Image width 240 mm; Head
FLAIR MR image.
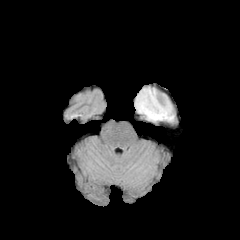
T1-weighted MRI.
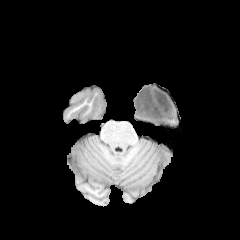
Post-contrast T1-weighted MR image.
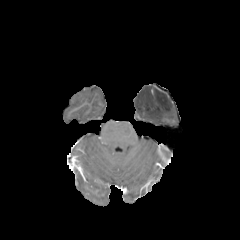
T2-weighted MR.
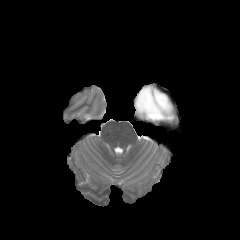
Edema — bbox(136, 105, 174, 123).
Non-enhancing tumor core — bbox(135, 86, 171, 120).